512x512 | CT 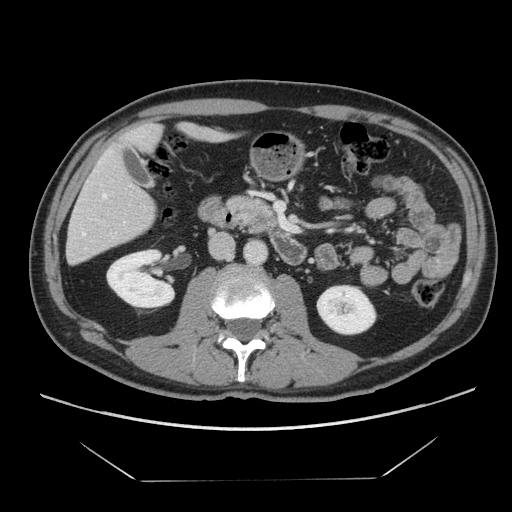 Pancreas = (x1=230, y1=197, x2=276, y2=231).
Pancreatic tumor = (x1=246, y1=208, x2=274, y2=228).